Liver | 512x512 | CT

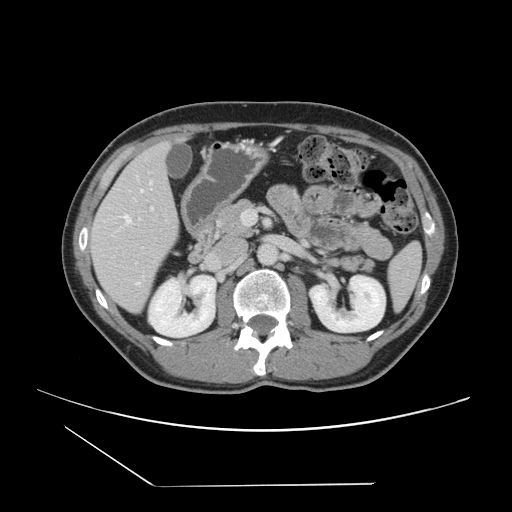

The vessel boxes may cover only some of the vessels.
2 hepatic vessel regions are bounded by (150, 184, 151, 187), (126, 221, 133, 225).